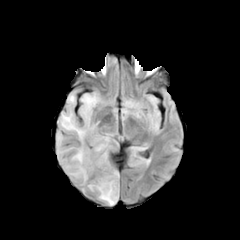
FLAIR MRI.
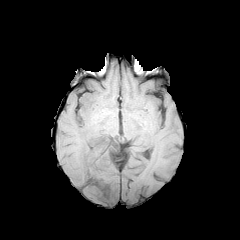
T1-weighted MR of the same slice.
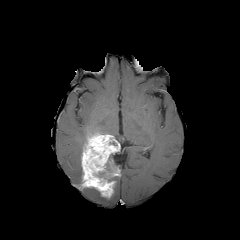
Post-contrast T1-weighted MR.
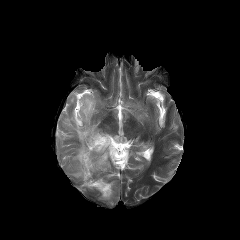
T2-weighted MRI.
Image size 240x240 | Brain
2 non-enhancing tumor core regions appear at (left=93, top=156, right=117, bottom=188), (left=79, top=126, right=104, bottom=149). The enhancing tumor is located at (left=81, top=132, right=119, bottom=197). 4 edema regions appear at (left=89, top=176, right=119, bottom=204), (left=58, top=92, right=104, bottom=142), (left=68, top=144, right=81, bottom=178), (left=57, top=130, right=73, bottom=156).